FLAIR magnetic resonance.
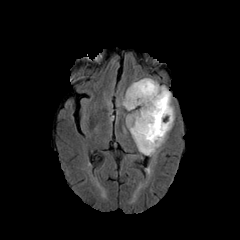
T1-weighted MR image.
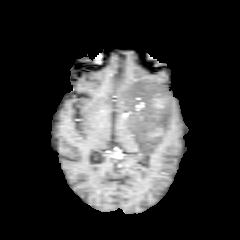
Post-contrast T1-weighted MR.
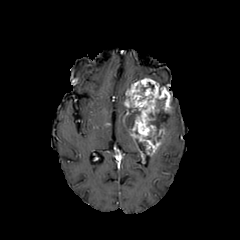
T2-weighted MR image.
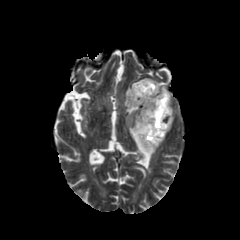
Head
{"edema": ["[120, 92, 175, 159]"], "enhancing_tumor": ["[125, 78, 171, 153]"], "non-enhancing_tumor_core": ["[137, 85, 149, 101]", "[146, 95, 170, 142]"]}